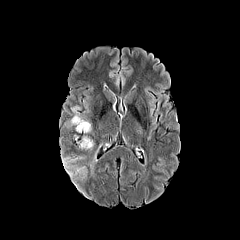
FLAIR MRI.
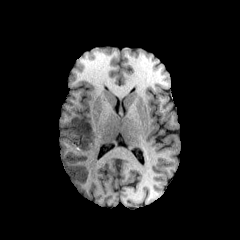
T1-weighted MRI.
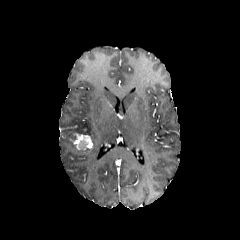
Same slice, post-contrast T1-weighted MR.
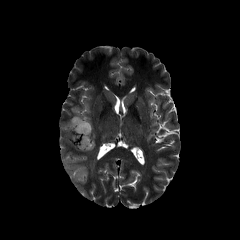
Same slice, T2-weighted MR image.
Brain.
Findings:
• edema: 89 145 100 173, 70 166 83 179, 67 106 91 134
• enhancing tumor: 71 133 92 150